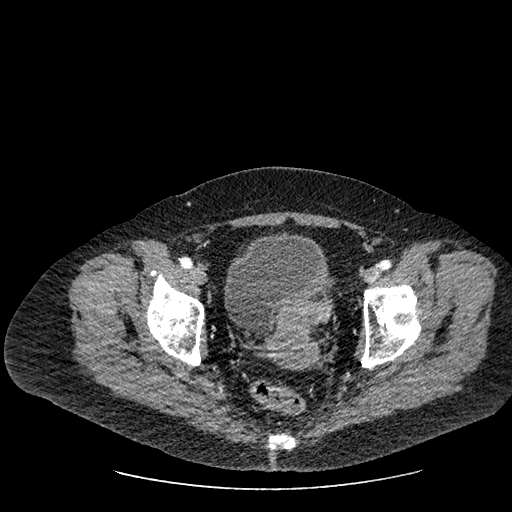
CT | Lower abdomen | 512x512 px
Urinary bladder: (225, 232, 326, 334).